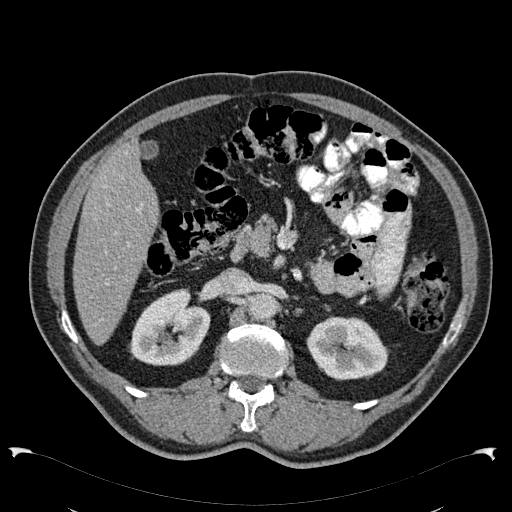 CT scan slice

Liver: bounding box (74, 138, 158, 345).
Kidney: bounding box (199, 288, 211, 300), (130, 289, 210, 365), (307, 317, 387, 379).